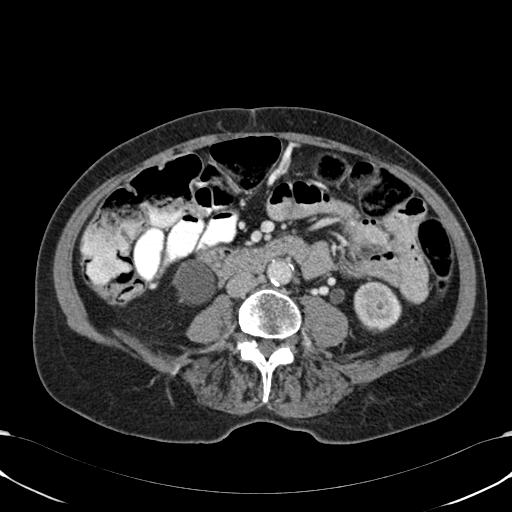

CT scan slice
2 kidney regions appear at (181,291,208,303), (354,282,400,329).